Brain; 240x240; Slice 73 of 155
FLAIR MR image.
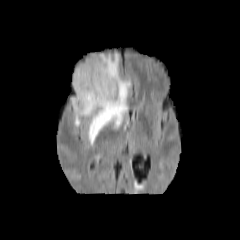
T1-weighted MR.
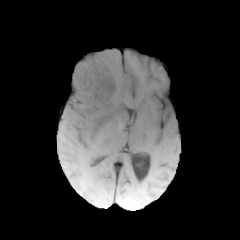
Post-contrast T1-weighted MR.
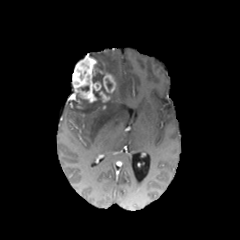
T2-weighted MR image.
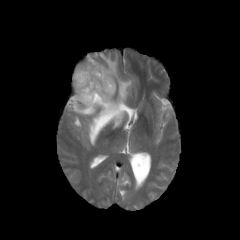
The enhancing tumor is located at 68, 53, 117, 109. 3 non-enhancing tumor core regions are bounded by 90, 54, 110, 73; 92, 73, 104, 82; 67, 90, 109, 114. The edema is at 73, 53, 132, 143.